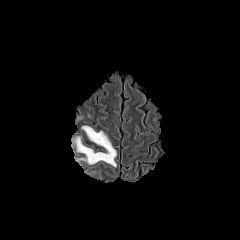
FLAIR MRI.
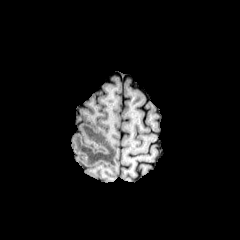
T1-weighted MRI.
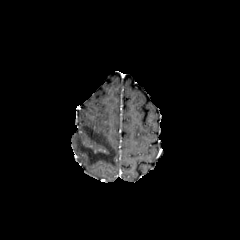
Same slice, post-contrast T1-weighted magnetic resonance.
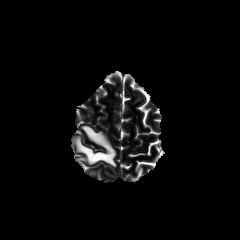
T2-weighted MR image.
edema:
  - <bbox>74, 126, 116, 166</bbox>